Computed tomography; Slice 237 of 391 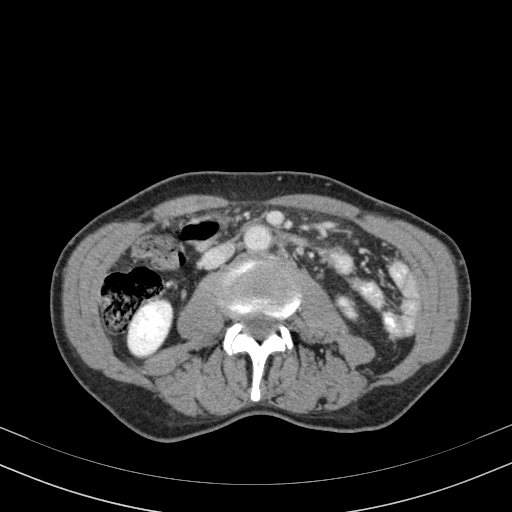 kidney: 128:301:171:354